Image width 240 mm, Brain
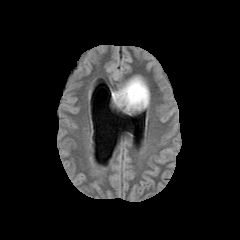
FLAIR MR.
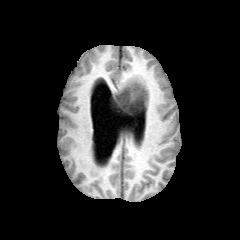
T1-weighted MR of the same slice.
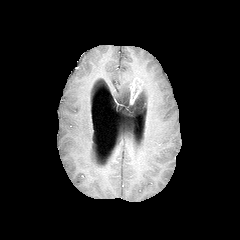
Post-contrast T1-weighted MR image.
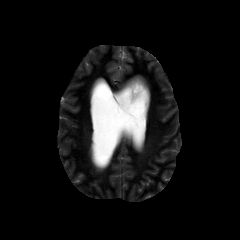
T2-weighted magnetic resonance.
Segmented structures:
• edema: rect(110, 74, 152, 109)
• non-enhancing tumor core: rect(111, 89, 146, 115)
• enhancing tumor: rect(127, 78, 144, 105)